Slice 402/836 | 512x512 px | Image width 348 mm | CT slice
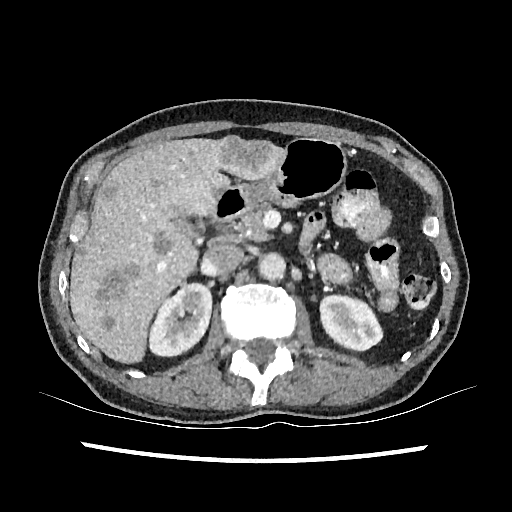 Kidney = [x1=320, y1=296, x2=382, y2=350], [x1=149, y1=284, x2=211, y2=357].
Focal liver lesion = [x1=101, y1=316, x2=114, y2=331], [x1=153, y1=231, x2=172, y2=254], [x1=212, y1=187, x2=224, y2=197], [x1=100, y1=186, x2=117, y2=199], [x1=219, y1=137, x2=274, y2=168], [x1=95, y1=264, x2=138, y2=301].
Liver = [x1=70, y1=139, x2=284, y2=361].